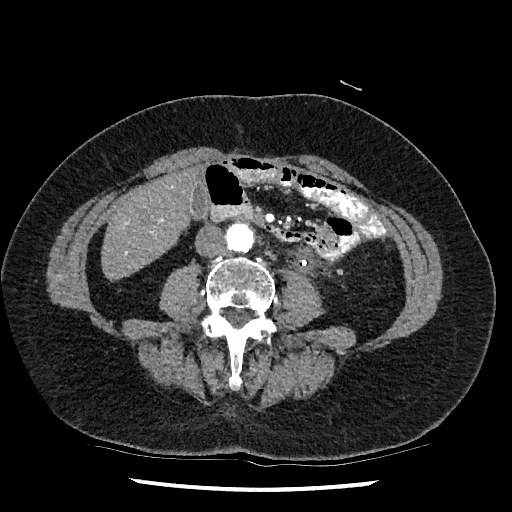 512x512 px | Liver | CT image

Liver: bounding box x1=101, y1=167, x2=198, y2=279.